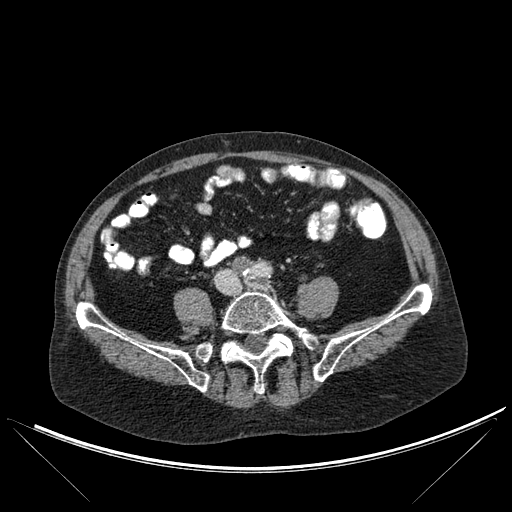

CT image
bone:
  - x1=313, y1=284, x2=431, y2=381
  - x1=196, y1=344, x2=212, y2=361
  - x1=221, y1=292, x2=313, y2=393
  - x1=76, y1=302, x2=208, y2=391